Slice 39 of 155, Brain, Image size 240x240
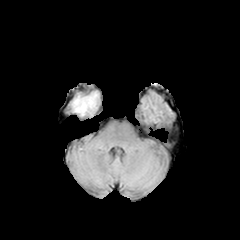
FLAIR MR image.
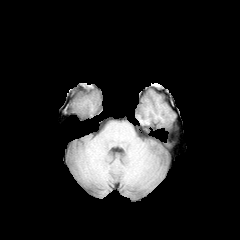
T1-weighted MR.
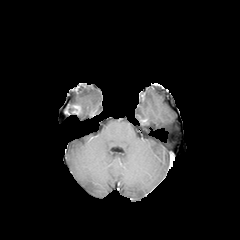
Same slice, post-contrast T1-weighted MR.
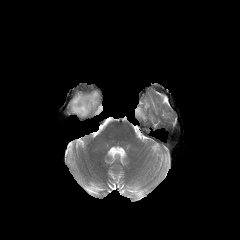
Same slice, T2-weighted MRI.
enhancing_tumor:
  - box(71, 105, 81, 114)
edema:
  - box(71, 91, 98, 116)